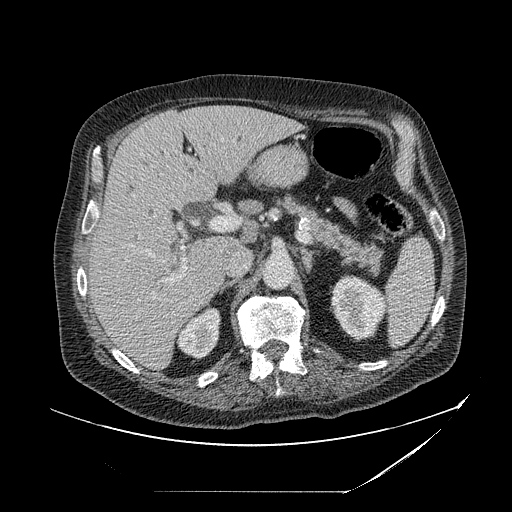

CT
The pancreas lies within rect(279, 194, 384, 277).